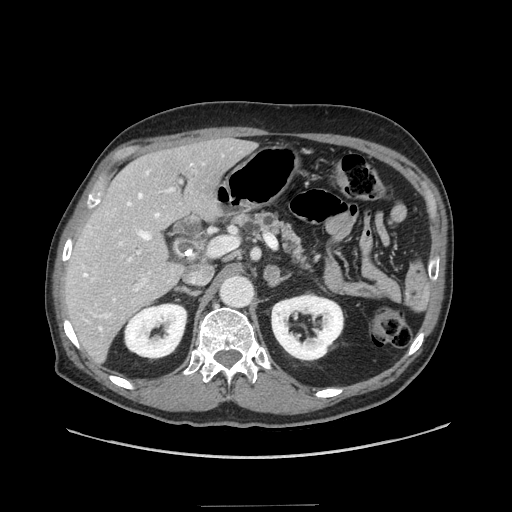
CT; Abdomen
pancreas: (254, 213, 306, 265)